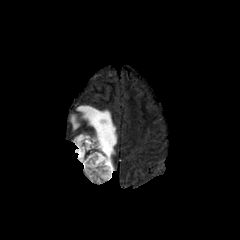
FLAIR magnetic resonance.
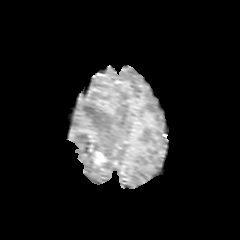
T1-weighted MRI.
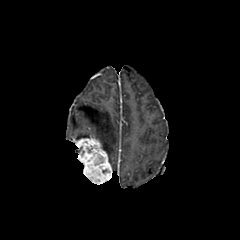
Post-contrast T1-weighted MR of the same slice.
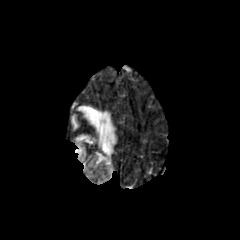
T2-weighted magnetic resonance of the same slice.
Image size 240x240; Brain
edema: <bbox>76, 134, 89, 139</bbox>, <bbox>77, 106, 117, 169</bbox>, <bbox>71, 115, 78, 129</bbox> | enhancing tumor: <bbox>72, 135, 112, 184</bbox>